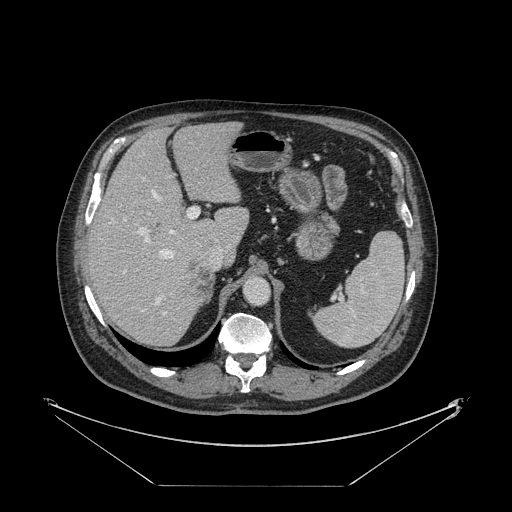 CT image. Liver.
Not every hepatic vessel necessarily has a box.
liver tumor: (188,260,212,300) | hepatic vessel: (155,298,159,304), (163,312,165,313), (137,227,148,242), (170,230,172,232)